FLAIR magnetic resonance.
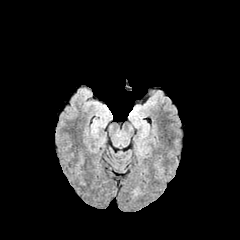
T1-weighted magnetic resonance.
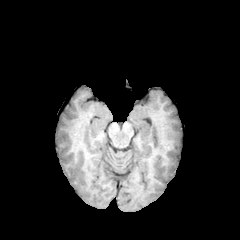
Post-contrast T1-weighted MRI.
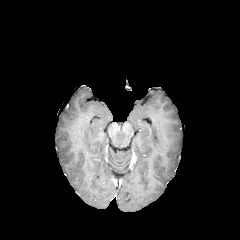
T2-weighted MR image.
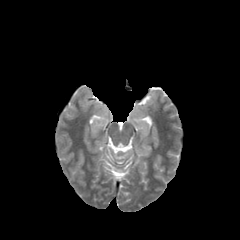
Brain
Findings:
* edema: region(131, 108, 147, 135); region(93, 108, 110, 131)